512x512 px; CT; Abdomen; Slice index 218

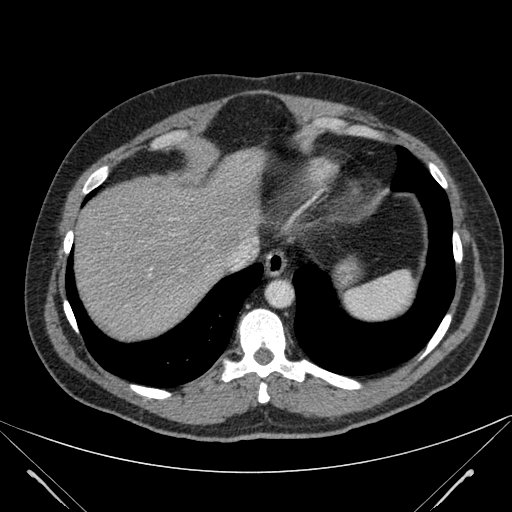 The liver is at x1=75 y1=149 x2=264 y2=340.